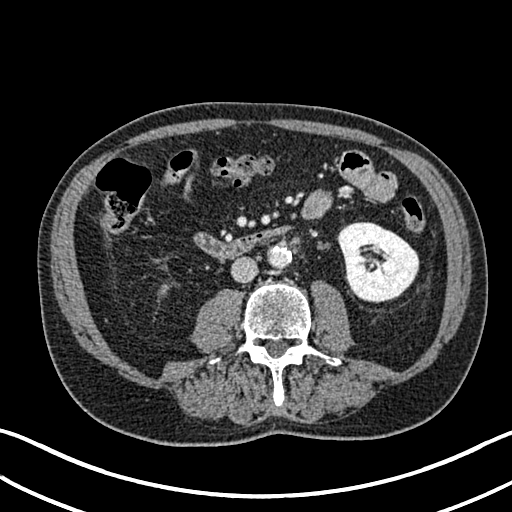

CT scan slice, Abdomen

The kidney appears at l=339, t=223, r=418, b=301.